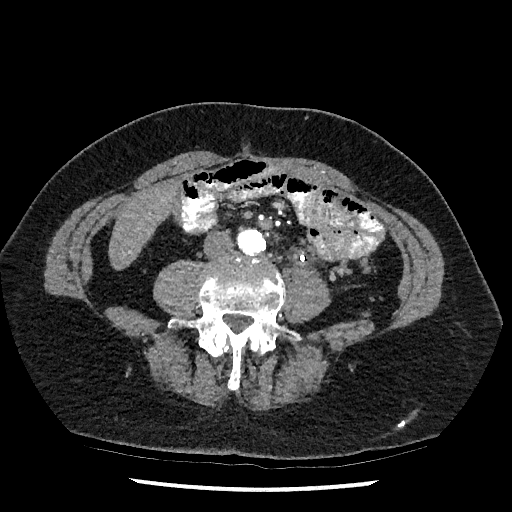
CT scan slice
Liver: bounding box region(108, 181, 174, 270).